Image width 700 mm, CT slice, Abdomen, Slice index 136

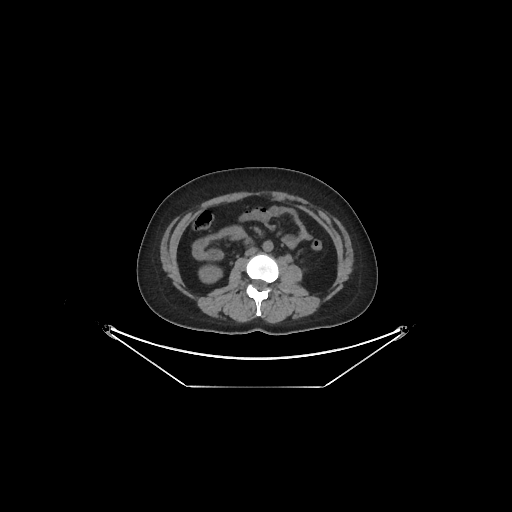
Segmented structures:
• kidney: 200:267:220:281